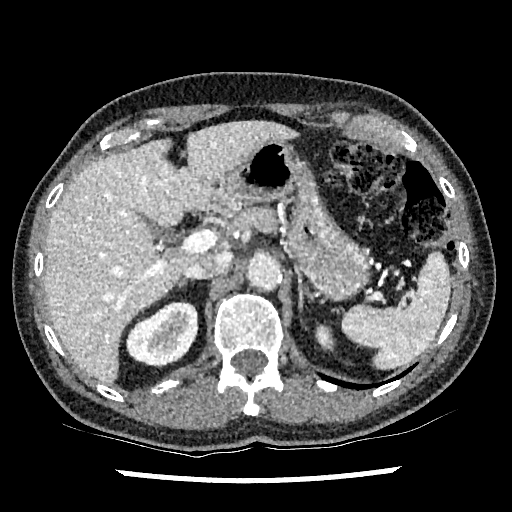

CT slice
{"liver": ["left=45, top=121, right=298, bottom=382"], "kidney": ["left=128, top=303, right=196, bottom=364", "left=319, top=332, right=326, bottom=342"]}